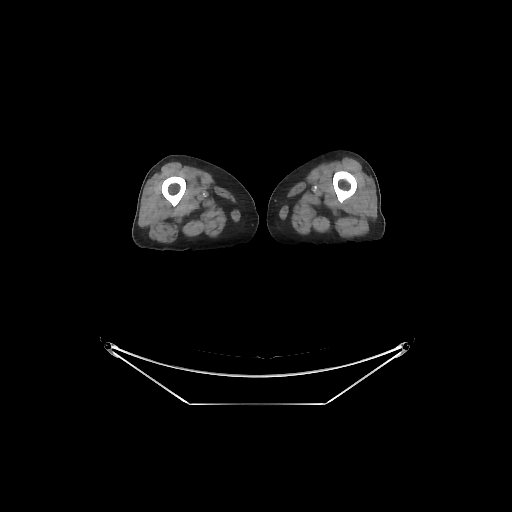 CT slice. Image size 512x512.

Annotated regions:
* bone: box=[333, 171, 356, 202]; box=[161, 176, 185, 206]